Computed tomography | Liver

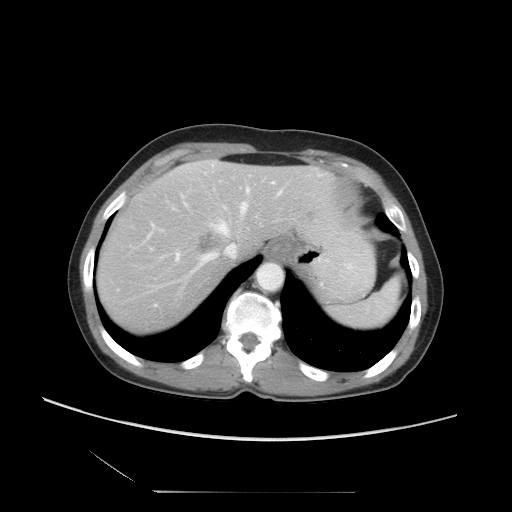

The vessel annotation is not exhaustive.
Liver tumor: 198,233,220,250; 306,210,314,218.
Hepatic vessel: 223,206,224,208; 277,190,280,194; 181,194,182,197; 271,181,273,183; 175,252,179,259; 148,233,150,236; 239,202,247,214; 198,252,216,265; 210,221,228,235; 151,223,154,228.